Image size 512x512 | CT

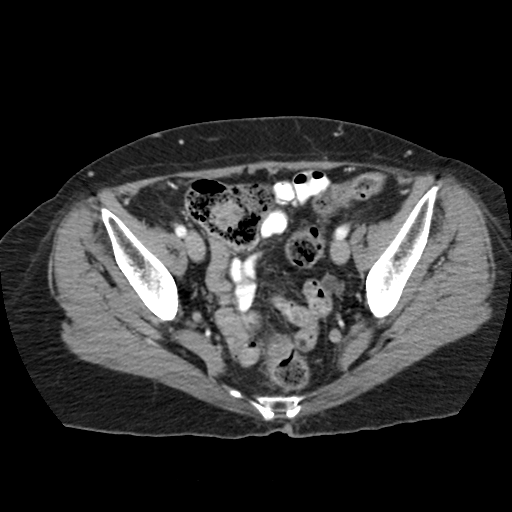

Colon tumor: <bbox>267, 335, 291, 369</bbox>.